Computed tomography | Slice 105 of 164

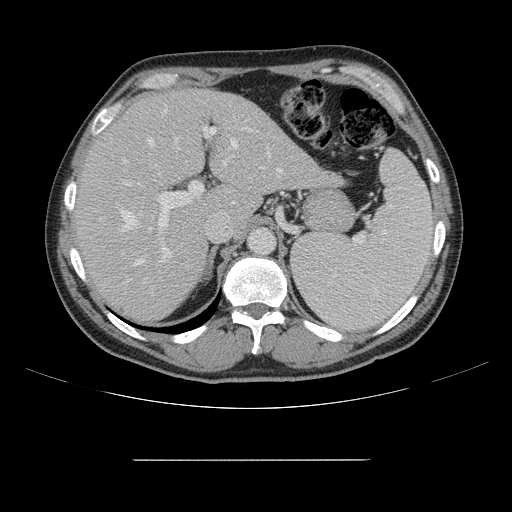 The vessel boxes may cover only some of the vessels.
Principal 15 of 20 hepatic vessel regions = 243,127,252,131; 267,152,269,156; 223,161,226,165; 148,139,154,146; 162,246,170,261; 173,138,179,149; 123,160,126,163; 203,127,215,138; 125,183,130,184; 277,168,282,176; 163,107,166,114; 229,140,237,148; 158,180,203,226; 133,258,143,265; 119,208,136,228.